Slice index 118
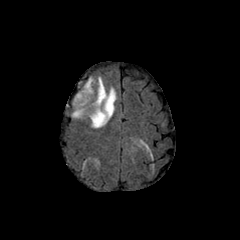
FLAIR magnetic resonance.
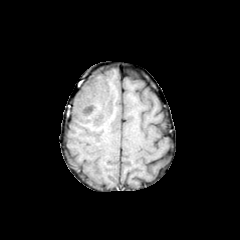
T1-weighted MR.
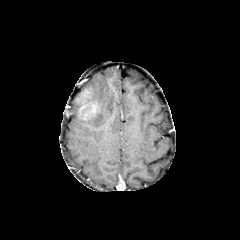
Post-contrast T1-weighted MRI.
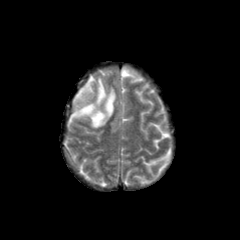
T2-weighted MR image of the same slice.
Findings:
- enhancing tumor: 74 88 98 117
- edema: 72 103 79 118, 83 77 116 128